FLAIR MR image.
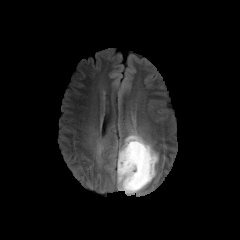
T1-weighted MR image.
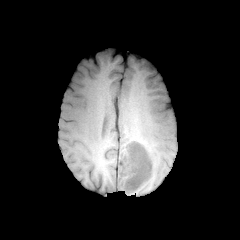
Post-contrast T1-weighted MRI.
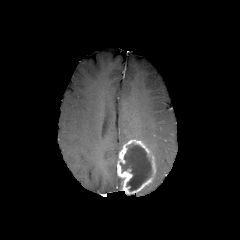
T2-weighted MRI.
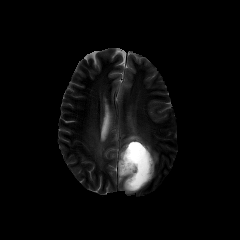
Head.
The enhancing tumor lies within (left=117, top=139, right=156, bottom=194). The non-enhancing tumor core is bounded by (left=120, top=143, right=150, bottom=189). The edema is at (left=113, top=124, right=158, bottom=167).